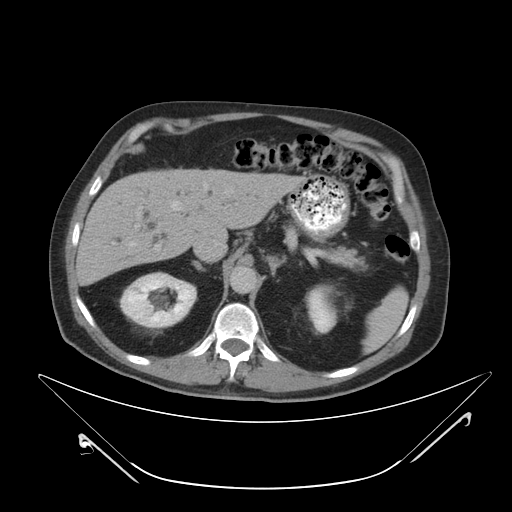 CT image; Abdomen
* pancreas: l=328, t=249, r=357, b=266